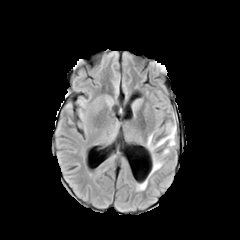
FLAIR MR image.
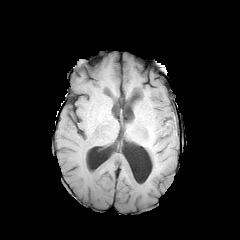
T1-weighted MR image.
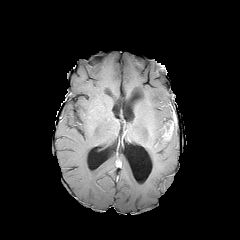
Same slice, post-contrast T1-weighted magnetic resonance.
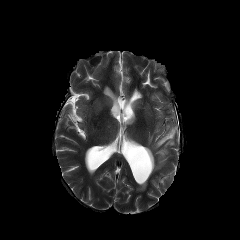
T2-weighted MR image of the same slice.
Image size 240x240.
Edema at 136 180 147 190, 146 114 176 175.
Enhancing tumor at 163 124 173 139.